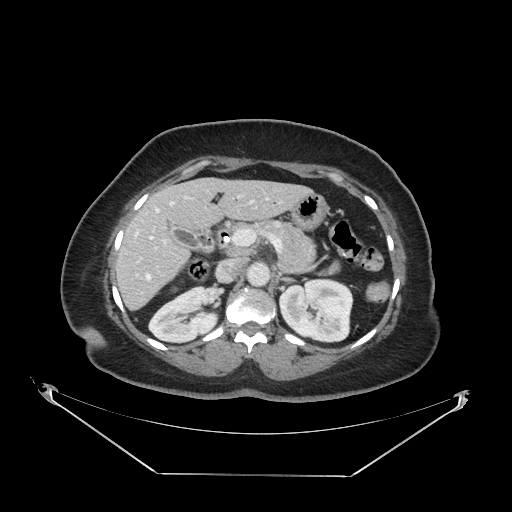 CT image | 512x512 | Abdomen
The pancreas is located at box(254, 220, 317, 272).